FLAIR MR.
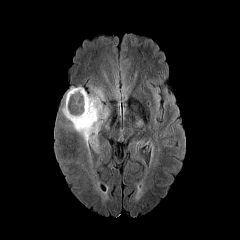
T1-weighted MR image.
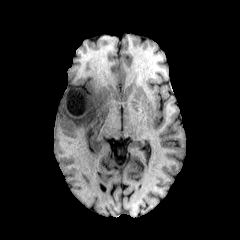
Post-contrast T1-weighted MRI.
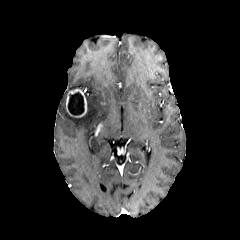
T2-weighted MRI.
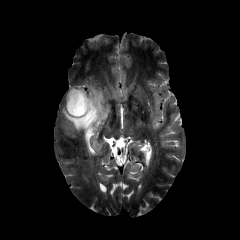
Brain
{
  "edema": [
    "box=[90, 135, 99, 153]",
    "box=[62, 85, 108, 167]"
  ],
  "non-enhancing_tumor_core": [
    "box=[68, 91, 84, 115]"
  ],
  "enhancing_tumor": [
    "box=[66, 88, 87, 117]"
  ]
}